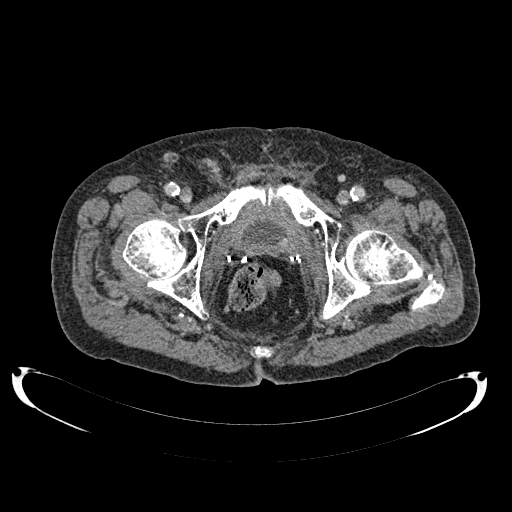

CT slice. Lower abdomen.
<segmentation>
  <urinary_bladder><bbox>244, 220, 284, 244</bbox></urinary_bladder>
</segmentation>